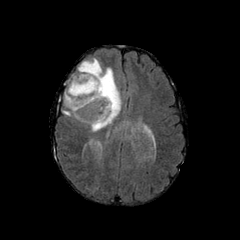
FLAIR magnetic resonance.
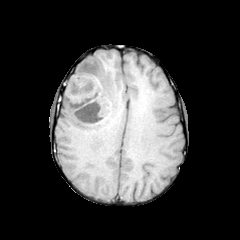
Same slice, T1-weighted MRI.
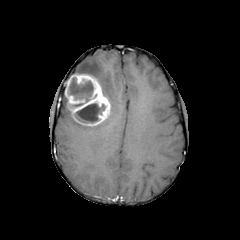
Post-contrast T1-weighted MR.
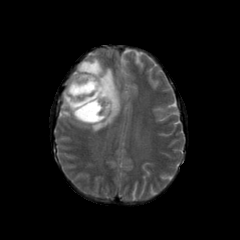
Same slice, T2-weighted MR image.
240x240 px. Brain.
Edema: bbox(62, 96, 72, 117); bbox(78, 58, 121, 131).
Non-enhancing tumor core: bbox(75, 103, 105, 122); bbox(69, 77, 93, 102).
Enhancing tumor: bbox(65, 73, 110, 125).